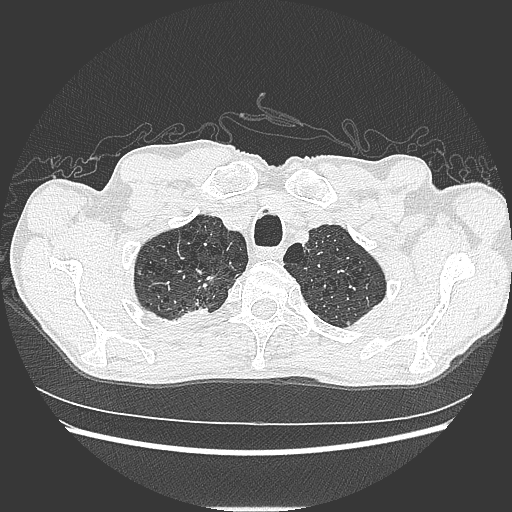
Chest; 512x512; CT image
lung tumor: box(171, 298, 211, 321); box(195, 270, 219, 293)